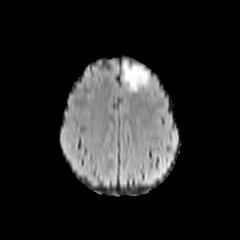
FLAIR magnetic resonance.
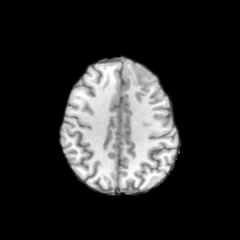
Same slice, T1-weighted MRI.
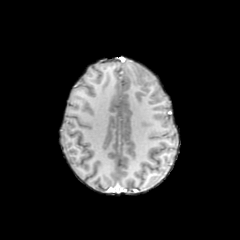
Post-contrast T1-weighted MR image.
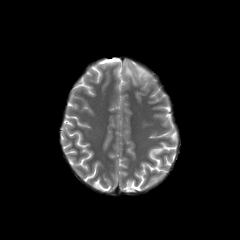
T2-weighted MR of the same slice.
{"non-enhancing_tumor_core": ["130, 66, 151, 84"], "edema": ["123, 62, 145, 90"]}